512x512 px; Liver; CT scan slice; Slice 145/151

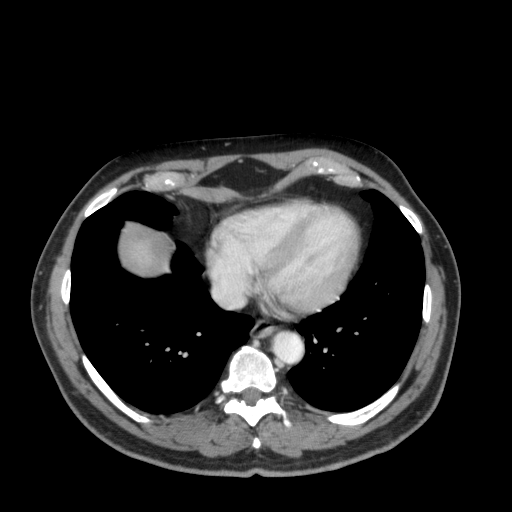

The liver is at region(132, 239, 153, 268).